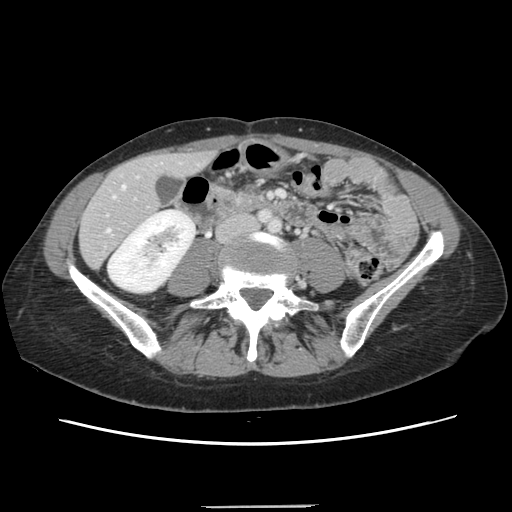 CT image
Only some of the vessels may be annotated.
Findings:
• hepatic vessel: rect(122, 185, 124, 188); rect(112, 196, 115, 197); rect(106, 229, 109, 231)